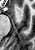
MRI slice
{
  "anterior_hippocampus": [
    "[17,9,18,10]"
  ]
}